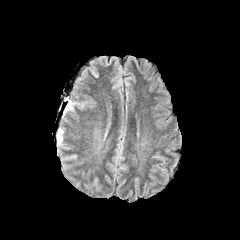
FLAIR MRI.
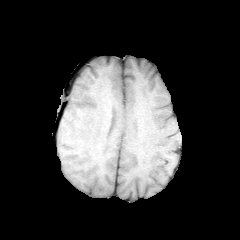
Same slice, T1-weighted MR image.
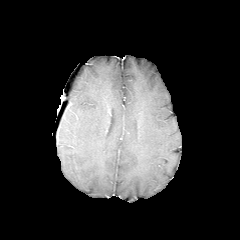
Post-contrast T1-weighted magnetic resonance.
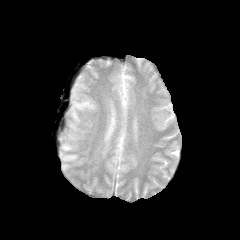
T2-weighted MR image of the same slice.
Head
The edema is located at 68, 100, 85, 109.